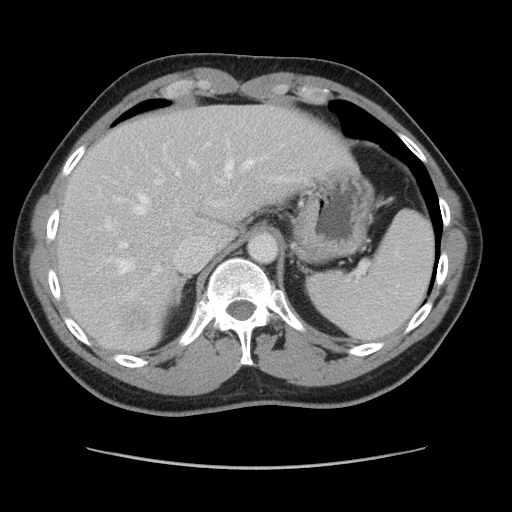
CT image

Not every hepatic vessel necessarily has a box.
liver tumor: 117 303 152 332 | [15/18] hepatic vessel: 133 194 149 213, 106 217 112 230, 130 292 135 296, 120 242 127 247, 154 265 161 273, 189 155 200 173, 213 153 233 184, 155 178 164 184, 176 170 179 175, 113 258 134 273, 114 197 124 201, 113 232 116 235, 241 158 255 171, 206 200 224 206, 226 139 229 147